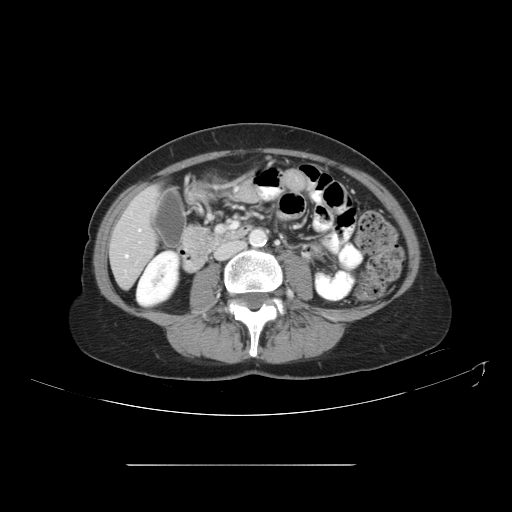 CT slice; Abdomen

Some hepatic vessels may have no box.
Hepatic vessel: x1=138, y1=229, x2=140, y2=231; x1=125, y1=254, x2=128, y2=257.